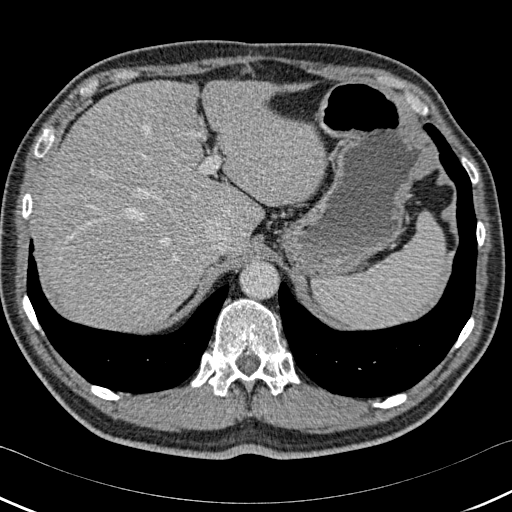
CT slice
{
  "lung": [
    "x1=26, y1=239, x2=230, y2=394",
    "x1=278, y1=123, x2=477, y2=398"
  ],
  "bone": [
    "x1=34, y1=129, x2=54, y2=157",
    "x1=462, y1=157, x2=478, y2=183",
    "x1=476, y1=221, x2=485, y2=245",
    "x1=22, y1=194, x2=32, y2=218",
    "x1=191, y1=299, x2=299, y2=396",
    "x1=373, y1=394, x2=406, y2=408",
    "x1=23, y1=295, x2=39, y2=329",
    "x1=91, y1=386, x2=119, y2=400",
    "x1=455, y1=318, x2=473, y2=347"
  ],
  "liver": [
    "x1=41, y1=80, x2=324, y2=331"
  ]
}